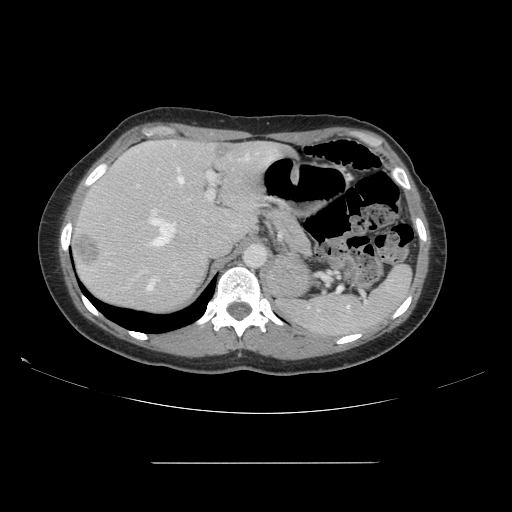 CT scan slice

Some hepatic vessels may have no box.
<segmentation>
  <hepatic_vessel>bbox(206, 171, 213, 180); bbox(147, 279, 154, 290); bbox(167, 222, 175, 235); bbox(206, 191, 213, 199); bbox(137, 185, 139, 187); bbox(177, 168, 183, 183); bbox(149, 209, 162, 226); bbox(238, 154, 249, 162); bbox(140, 269, 147, 273); bbox(151, 230, 168, 246)</hepatic_vessel>
  <liver_tumor>bbox(75, 232, 101, 265); bbox(213, 145, 228, 159)</liver_tumor>
</segmentation>